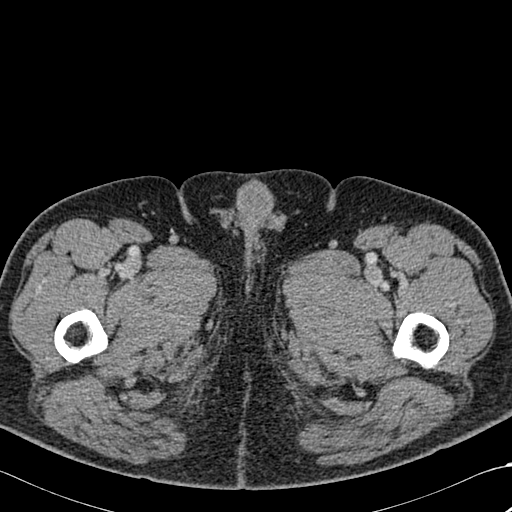

CT | 512x512

Bone: x1=54 y1=309 x2=107 y2=362, x1=393 y1=312 x2=448 y2=367.